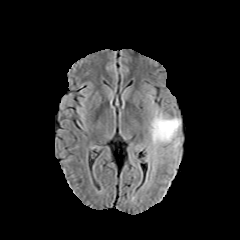
FLAIR MR image.
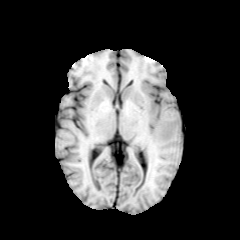
T1-weighted MR.
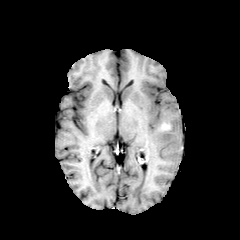
Same slice, post-contrast T1-weighted MR.
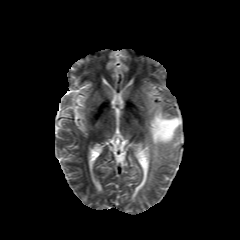
T2-weighted magnetic resonance.
Image size 240x240
The edema lies within (x1=140, y1=102, x2=182, y2=163).